FLAIR MRI.
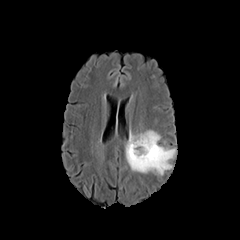
T1-weighted MRI.
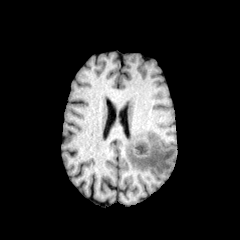
Post-contrast T1-weighted MR image.
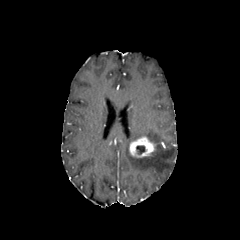
T2-weighted magnetic resonance.
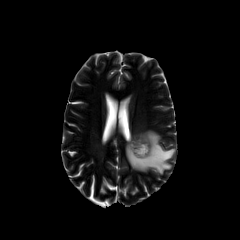
Brain
{
  "enhancing_tumor": [
    "(x1=129, y1=137, x2=156, y2=157)"
  ],
  "edema": [
    "(x1=125, y1=129, x2=175, y2=174)"
  ],
  "non-enhancing_tumor_core": [
    "(x1=136, y1=145, x2=145, y2=153)"
  ]
}